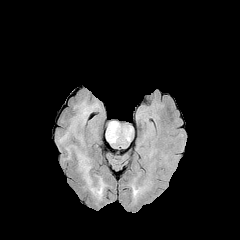
FLAIR MR.
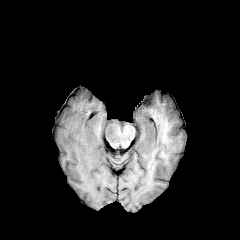
T1-weighted MRI of the same slice.
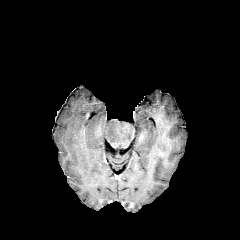
Same slice, post-contrast T1-weighted MR.
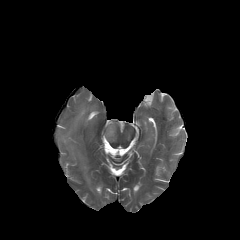
T2-weighted magnetic resonance.
Brain, Image size 240x240
edema:
  - 73, 147, 105, 199
  - 58, 99, 97, 142